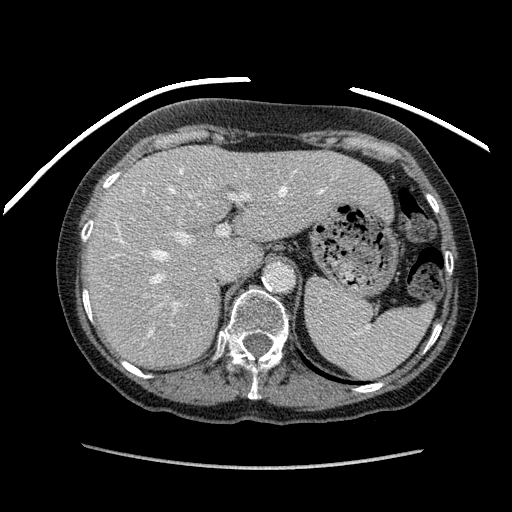 Computed tomography
<segmentation>
  <liver>(84, 145, 391, 367)</liver>
</segmentation>